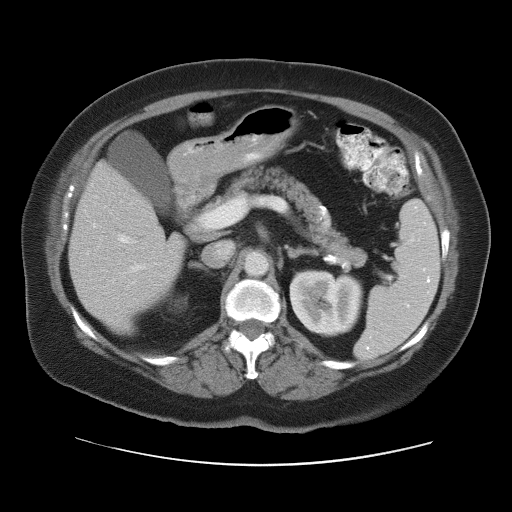

CT image
The spleen is bounded by 357, 201, 441, 356.